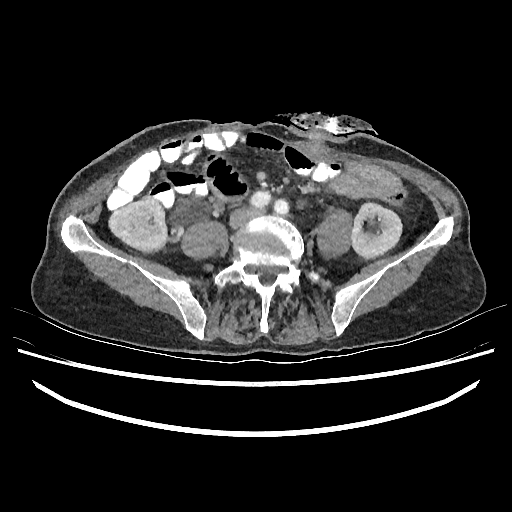

CT. Abdomen. 2 kidney regions appear at x1=351 y1=203 x2=401 y2=257, x1=109 y1=197 x2=166 y2=250.